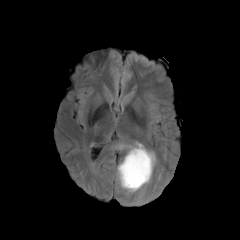
FLAIR MR.
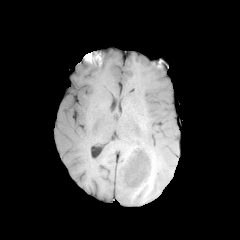
Same slice, T1-weighted magnetic resonance.
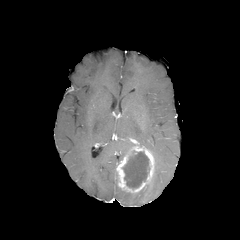
Same slice, post-contrast T1-weighted magnetic resonance.
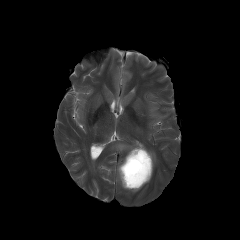
T2-weighted MRI of the same slice.
240x240
Enhancing tumor: bounding box (left=116, top=146, right=154, bottom=192).
Non-enhancing tumor core: bounding box (left=122, top=151, right=149, bottom=189).